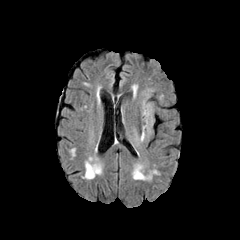
FLAIR MR image.
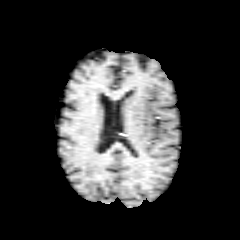
Same slice, T1-weighted MR.
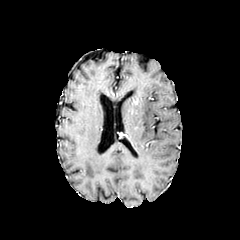
Same slice, post-contrast T1-weighted MR image.
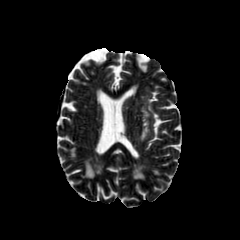
T2-weighted magnetic resonance of the same slice.
edema:
  - (140, 101, 152, 141)